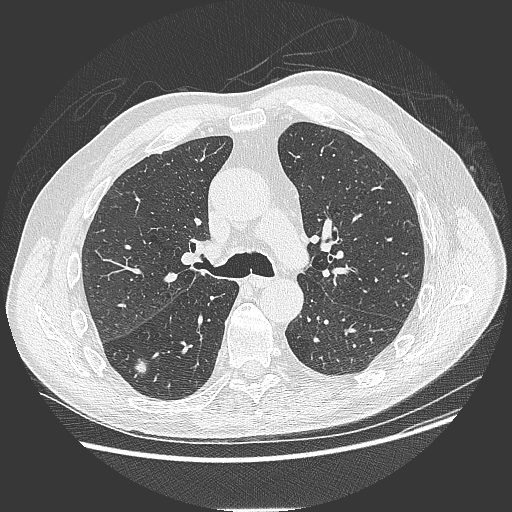

Lung, CT image
Findings:
• lung tumor: <box>133,358,148,378</box>